Image width 370 mm | Slice 32 of 95 | CT
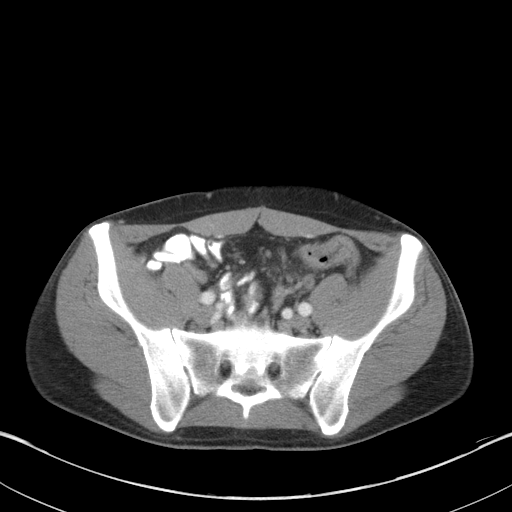 The colon tumor is located at 299:236:357:269.